512x512, Computed tomography
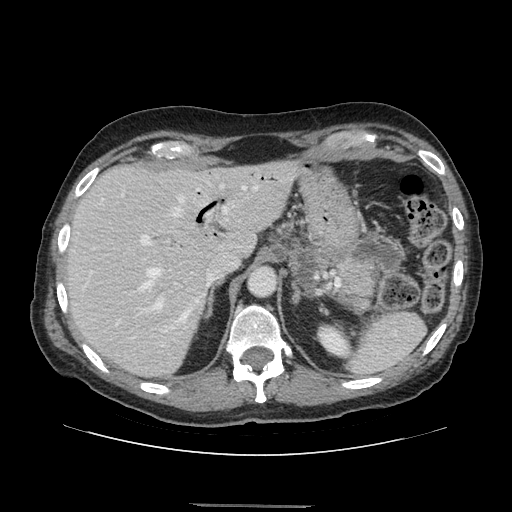

Findings:
* pancreas: {"x1": 334, "y1": 256, "x2": 373, "y2": 309}